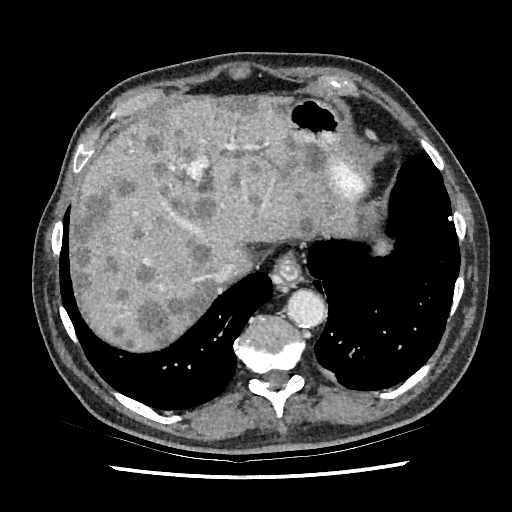 Image size 512x512. CT image. The largest 15 focal liver lesion regions (of 21) are located at 112:325:135:347, 149:213:171:230, 283:133:324:173, 188:242:209:266, 144:102:189:152, 226:173:241:190, 159:185:216:224, 151:162:166:176, 137:265:156:282, 298:217:314:232, 134:278:216:344, 72:175:139:303, 103:257:118:272, 218:97:262:113, 272:100:287:116. 2 liver regions are bounded by 169:314:193:340, 72:97:355:350.